Liver; Slice index 445; Computed tomography

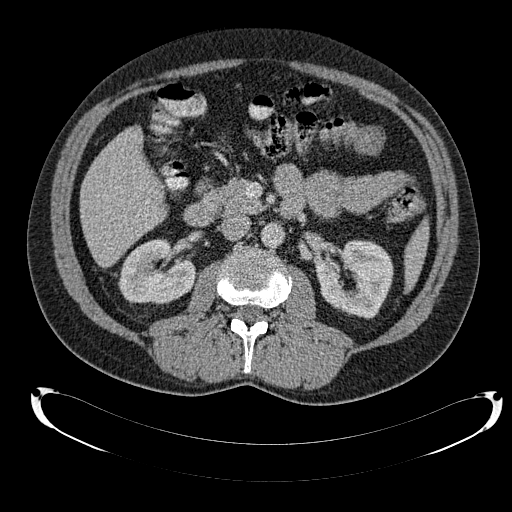 Liver = region(79, 127, 164, 267).
Kidney = region(316, 241, 392, 317); region(119, 240, 194, 303).